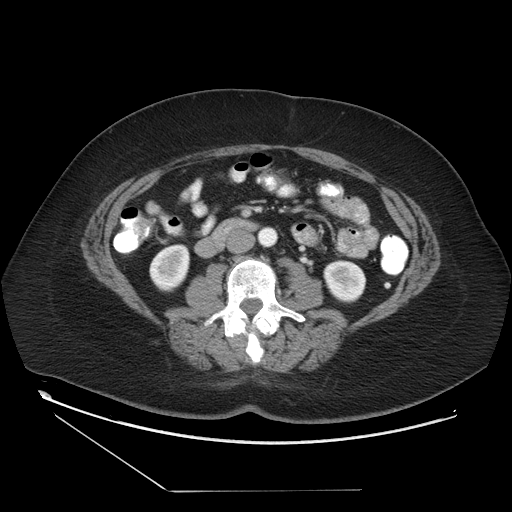
512x512 px | CT scan slice
colon tumor: [x1=133, y1=218, x2=148, y2=243]